Brain
FLAIR MR image.
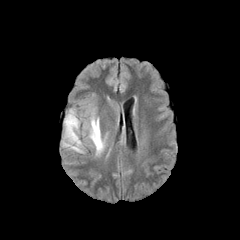
T1-weighted MR.
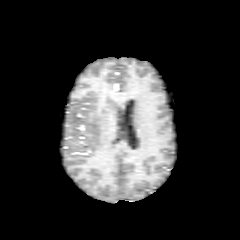
Post-contrast T1-weighted MR.
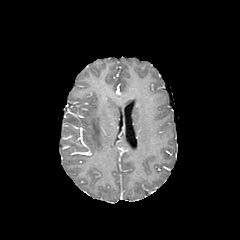
T2-weighted MRI.
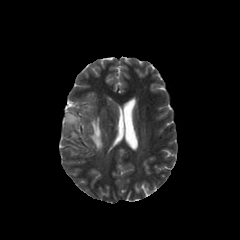
2 edema regions appear at l=90, t=118, r=102, b=151; l=64, t=114, r=80, b=143.